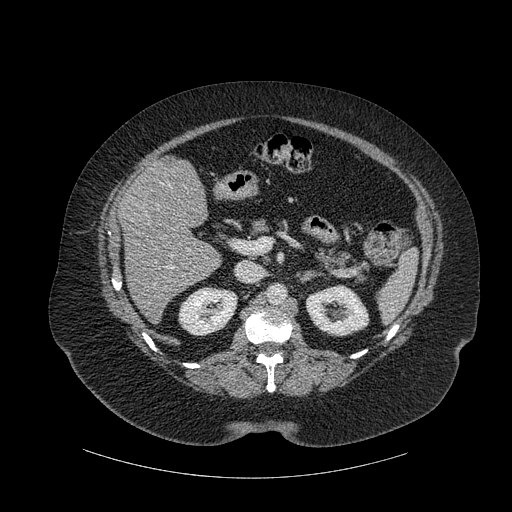
512x512 px; CT slice

Segmented structures:
• liver: {"x1": 118, "y1": 158, "x2": 222, "y2": 323}
• bone: {"x1": 184, "y1": 363, "x2": 199, "y2": 368}, {"x1": 112, "y1": 279, "x2": 121, "y2": 289}, {"x1": 245, "y1": 309, "x2": 292, "y2": 343}, {"x1": 387, "y1": 325, "x2": 398, "y2": 339}, {"x1": 351, "y1": 350, "x2": 366, "y2": 358}, {"x1": 257, "y1": 354, "x2": 282, "y2": 391}, {"x1": 142, "y1": 333, "x2": 156, "y2": 350}
• kidney: {"x1": 306, "y1": 286, "x2": 368, "y2": 335}, {"x1": 179, "y1": 288, "x2": 236, "y2": 334}